Image size 240x240 | Slice 80/155 | Brain
FLAIR MRI.
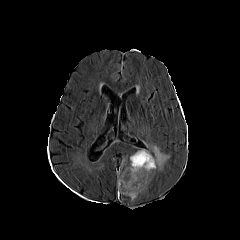
T1-weighted magnetic resonance.
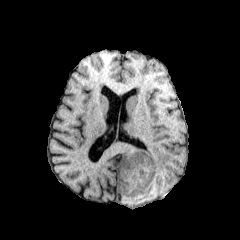
Post-contrast T1-weighted MR image.
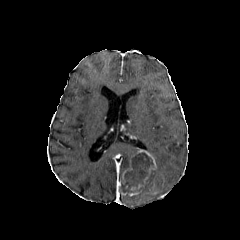
T2-weighted magnetic resonance.
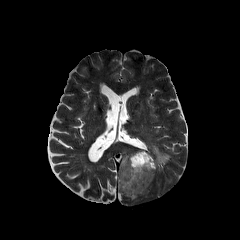
Enhancing tumor: bounding box (130,176,148,189), (119,149,157,196).
Non-enhancing tumor core: bounding box (121,153,156,192).
Edema: bounding box (143,141,169,171).